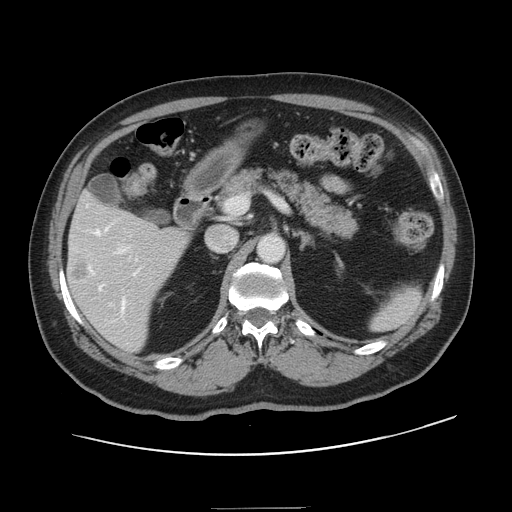
Image size 512x512, Liver, CT scan slice
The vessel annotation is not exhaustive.
The liver tumor is bounded by <bbox>74, 263, 88, 280</bbox>. 8 hepatic vessel regions are located at <bbox>89, 269, 93, 274</bbox>, <bbox>105, 226, 108, 230</bbox>, <bbox>133, 269, 138, 275</bbox>, <bbox>114, 246, 126, 253</bbox>, <bbox>99, 285, 103, 289</bbox>, <bbox>86, 204, 87, 206</bbox>, <bbox>121, 298, 125, 310</bbox>, <bbox>94, 230, 99, 235</bbox>.